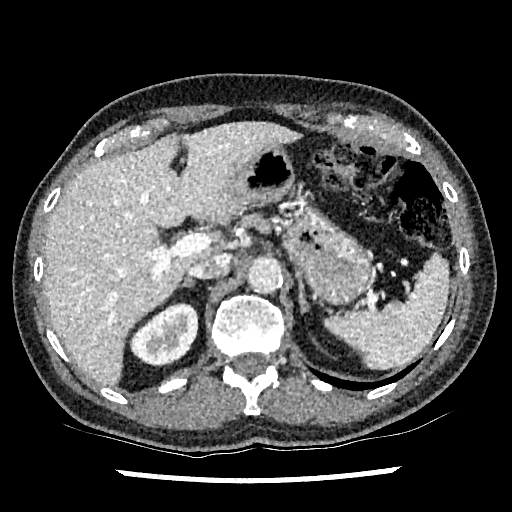 Computed tomography. The kidney lies within (133, 305, 196, 363). The liver is bounded by (45, 122, 301, 385).